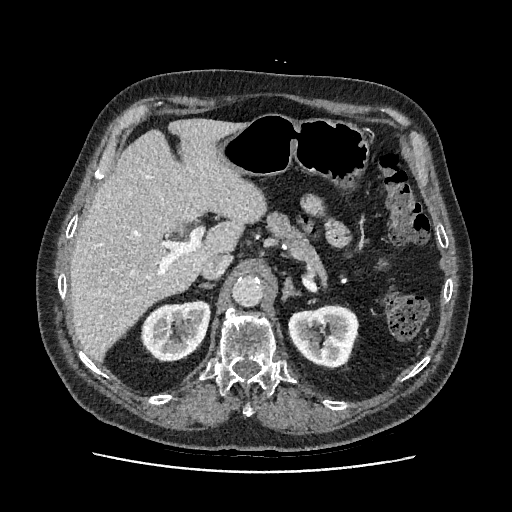 Abdomen; CT scan slice
Annotated regions:
* kidney: box=[143, 302, 209, 360]; box=[289, 306, 357, 366]
* liver: box=[70, 119, 264, 360]